Field of view 240x240 mm | Head
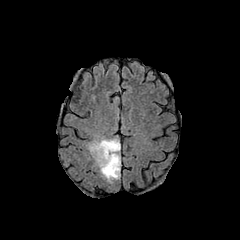
FLAIR MR image.
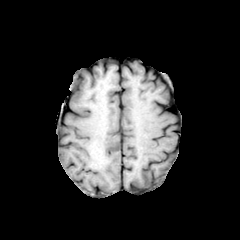
Same slice, T1-weighted MR image.
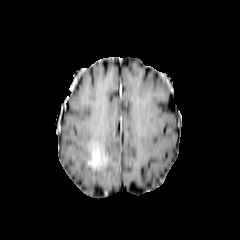
Same slice, post-contrast T1-weighted MR.
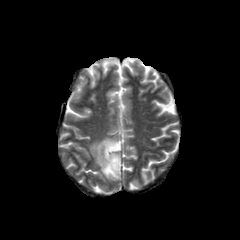
T2-weighted MR image of the same slice.
<segmentation>
  <edema>rect(87, 136, 121, 183)</edema>
  <enhancing_tumor>rect(92, 145, 107, 166)</enhancing_tumor>
  <non-enhancing_tumor_core>rect(92, 143, 109, 168)</non-enhancing_tumor_core>
</segmentation>